CT | Lung

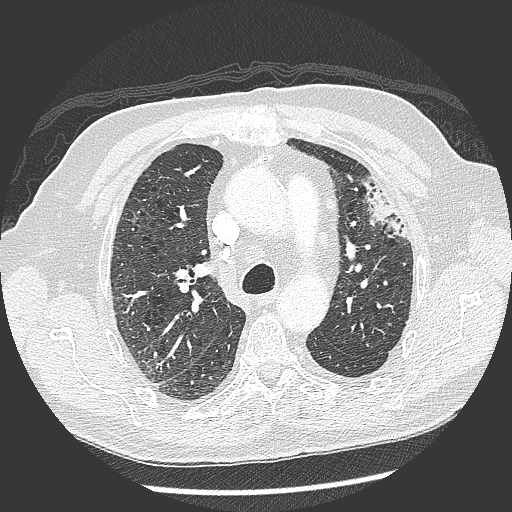 The lung tumor is bounded by region(361, 175, 408, 238).